Slice index 35 | CT slice | Abdomen 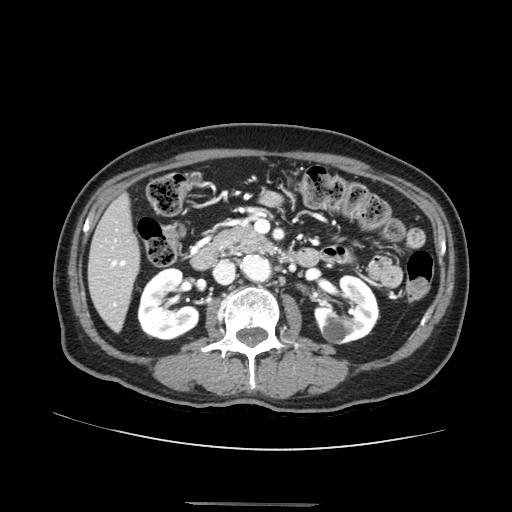
The pancreas is at rect(226, 228, 263, 249).